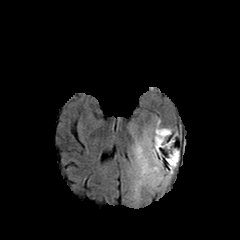
FLAIR MR image.
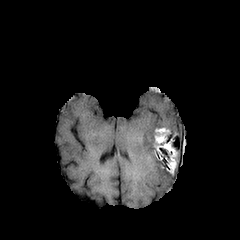
T1-weighted MR image of the same slice.
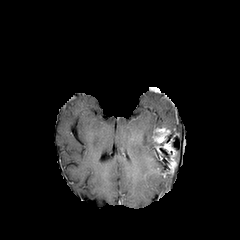
Same slice, post-contrast T1-weighted MR image.
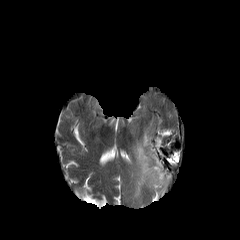
T2-weighted MR.
Enhancing tumor at 156:139:177:173, 154:128:170:143.
Edema at 129:117:179:201.